CT slice. Abdomen. Image width 386 mm.

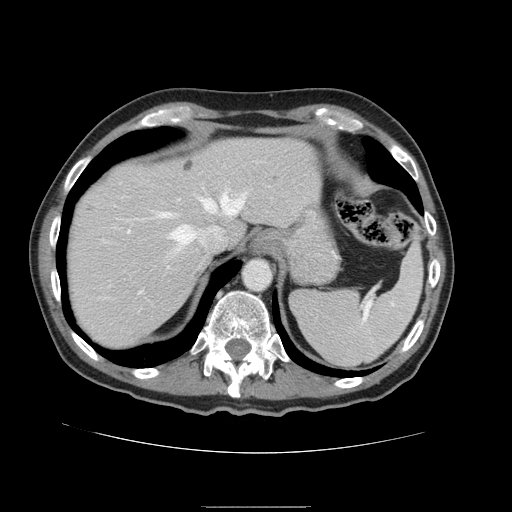 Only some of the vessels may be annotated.
Hepatic vessel at rect(158, 212, 171, 216); rect(128, 230, 130, 232); rect(139, 291, 141, 292); rect(202, 192, 243, 220); rect(170, 223, 226, 252).